240x240.
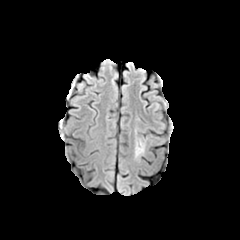
FLAIR MRI.
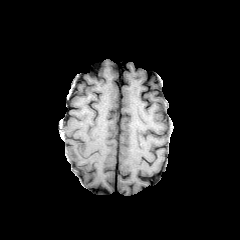
T1-weighted MR image.
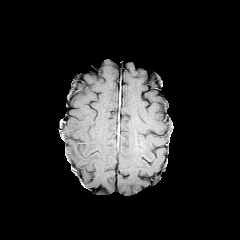
Post-contrast T1-weighted MR of the same slice.
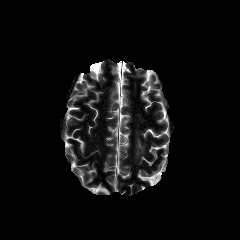
T2-weighted magnetic resonance of the same slice.
{"edema": [{"x1": 135, "y1": 139, "x2": 144, "y2": 158}]}